FLAIR MR.
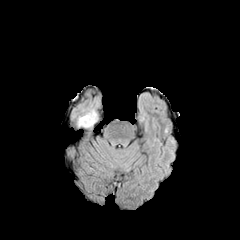
T1-weighted MRI.
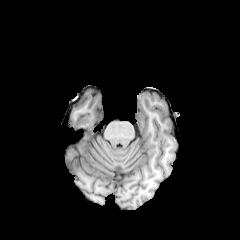
Post-contrast T1-weighted MR.
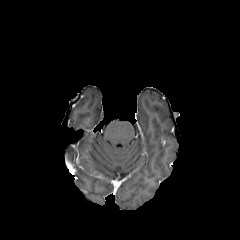
T2-weighted MRI.
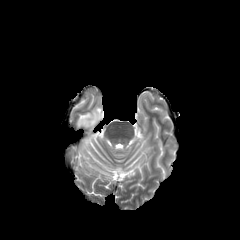
Brain, Image size 240x240
{"edema": ["x1=77 y1=105 x2=98 y2=128"]}